Slice 84 of 155; Field of view 240 mm wide, 1.00 mm slice spacing
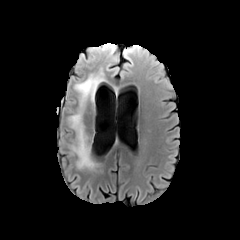
FLAIR MR image.
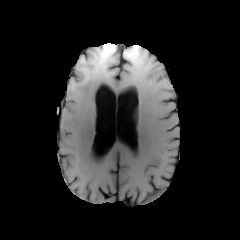
Same slice, T1-weighted MR.
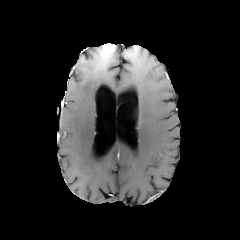
Post-contrast T1-weighted MR.
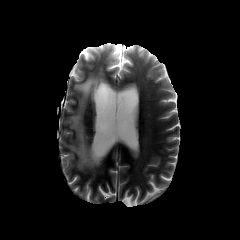
T2-weighted magnetic resonance.
Non-enhancing tumor core at box(88, 46, 105, 60); box(107, 51, 117, 66).
Edema at box(68, 56, 119, 168); box(120, 46, 144, 74).
Enhancing tumor at box(100, 46, 115, 63).